Slice 64 of 155 | 240x240
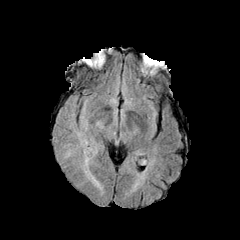
FLAIR MR image.
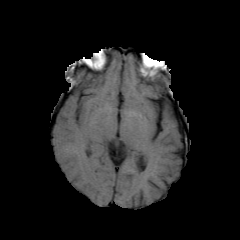
T1-weighted MRI of the same slice.
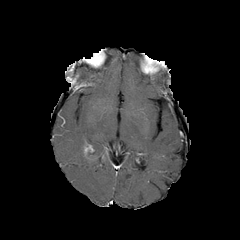
Post-contrast T1-weighted MR.
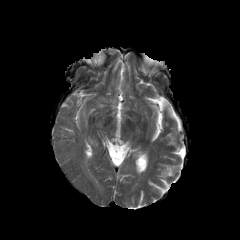
Same slice, T2-weighted MR.
The edema appears at <bbox>78, 133, 102, 189</bbox>.